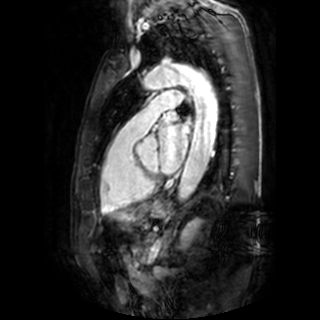

MR image
2 left atrium regions are bounded by bbox(158, 120, 188, 172); bbox(167, 111, 178, 120).